Computed tomography.
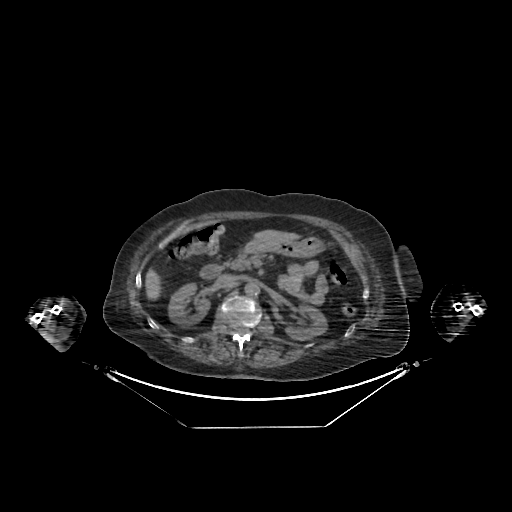

kidney:
  - bbox=[168, 283, 210, 326]
  - bbox=[285, 303, 327, 340]
liver:
  - bbox=[247, 229, 296, 245]
  - bbox=[145, 268, 164, 300]